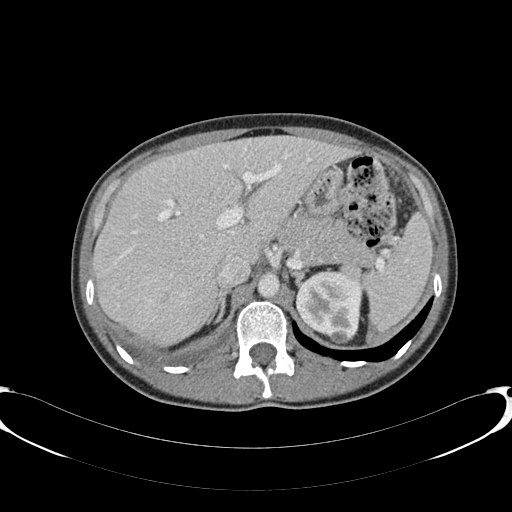
Abdomen, CT slice
Segmented structures:
• kidney: region(296, 272, 362, 342)
• liver: region(93, 137, 358, 346)